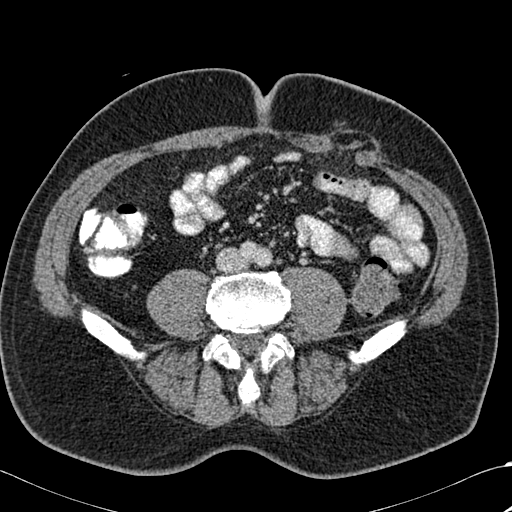 Computed tomography | 512x512 px
5 bone regions are located at left=352, top=321, right=404, bottom=363; left=203, top=334, right=259, bottom=404; left=206, top=271, right=290, bottom=333; left=258, top=333, right=293, bottom=372; left=82, top=310, right=141, bottom=358.